Slice 6/74; CT scan slice 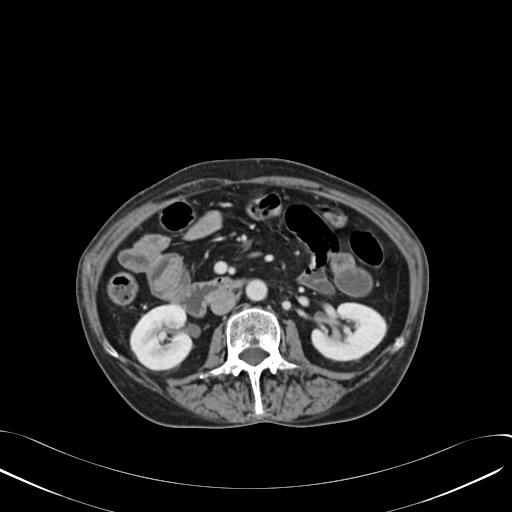 Annotated regions:
- kidney: (312,304,385,359), (131,305,190,368)